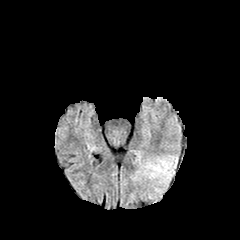
FLAIR magnetic resonance.
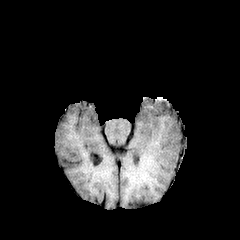
T1-weighted MRI.
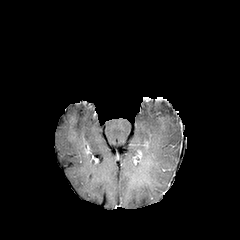
Post-contrast T1-weighted MR.
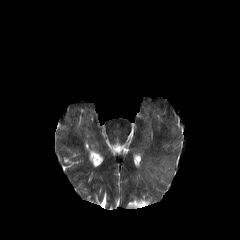
T2-weighted MR image.
Brain
Edema: (150,158,173,179).